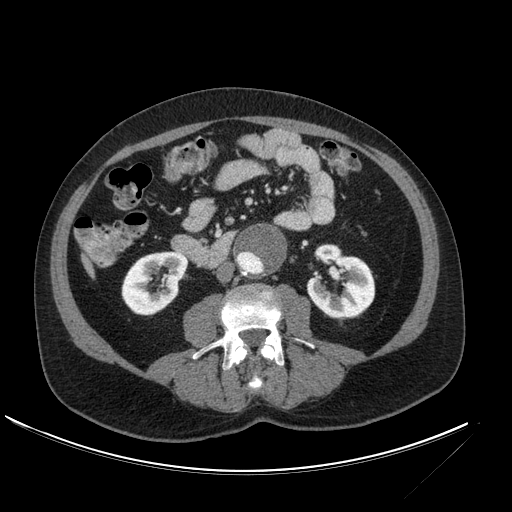 512x512 px | CT scan slice
2 kidney regions appear at rect(308, 245, 373, 316); rect(122, 252, 186, 314). The liver appears at rect(81, 253, 95, 279).